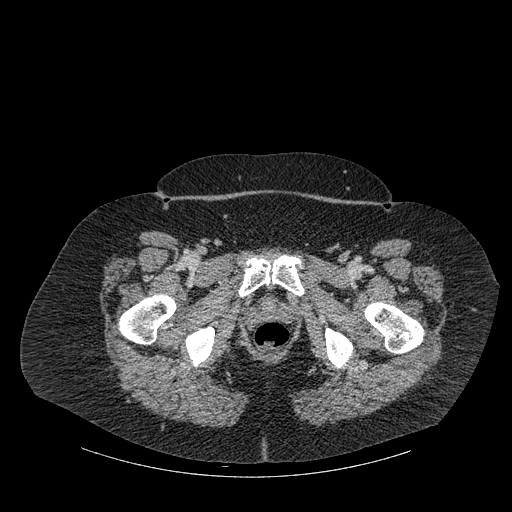

CT scan slice.

{"bone": ["box(364, 302, 423, 353)", "box(119, 294, 176, 344)", "box(325, 328, 352, 367)", "box(239, 255, 304, 296)", "box(185, 327, 214, 366)"]}